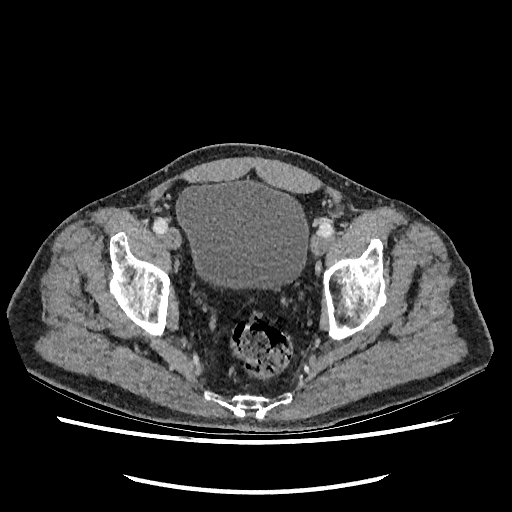

CT | Lower abdomen

Segmented structures:
* urinary bladder: x1=176 y1=179 x2=308 y2=288